FLAIR MR.
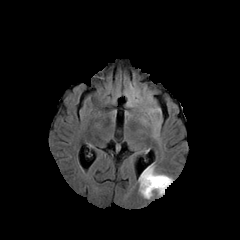
T1-weighted magnetic resonance.
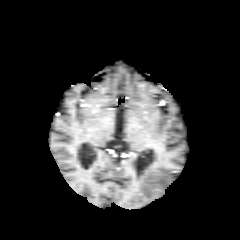
Post-contrast T1-weighted MR image.
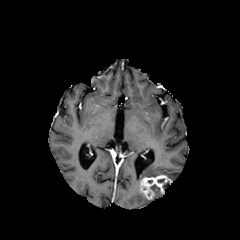
T2-weighted magnetic resonance.
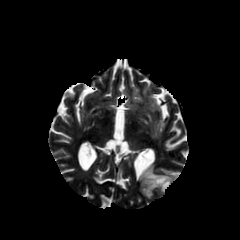
Head, Image size 240x240
2 edema regions appear at (x1=152, y1=187, x2=164, y2=196), (x1=137, y1=162, x2=156, y2=199). The enhancing tumor is at (x1=140, y1=175, x2=171, y2=199).